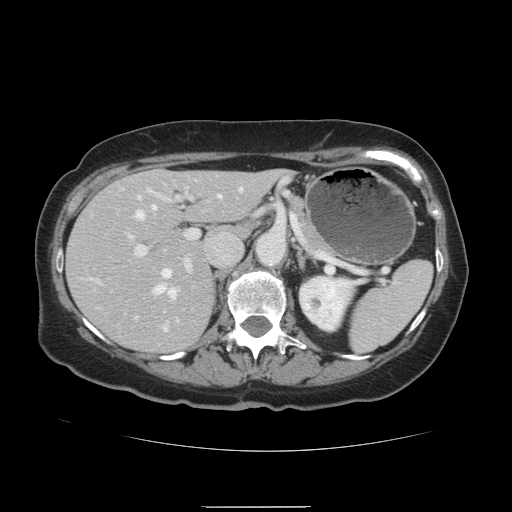
CT image; 512x512; Liver

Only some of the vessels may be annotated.
* hepatic vessel: l=184, t=229, r=197, b=239; l=239, t=187, r=241, b=191; l=161, t=269, r=170, b=278; l=162, t=325, r=166, b=331; l=151, t=205, r=155, b=209; l=146, t=187, r=167, b=200; l=137, t=196, r=139, b=198; l=183, t=258, r=189, b=268; l=167, t=290, r=175, b=299; l=129, t=235, r=132, b=239; l=217, t=194, r=220, b=198; l=91, t=279, r=100, b=283; l=134, t=210, r=142, b=219; l=152, t=285, r=165, b=294; l=135, t=245, r=145, b=255